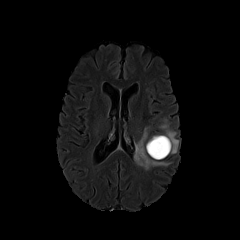
FLAIR MRI.
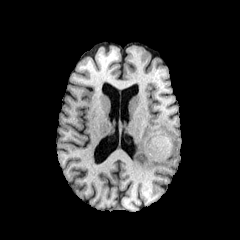
T1-weighted MR image.
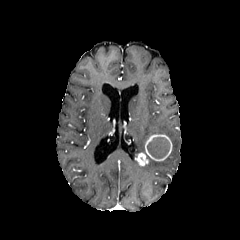
Post-contrast T1-weighted MRI of the same slice.
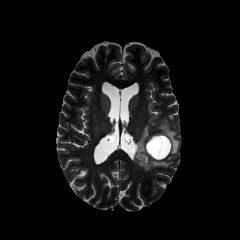
Same slice, T2-weighted MR image.
Brain, Image size 240x240
non-enhancing tumor core: region(147, 137, 170, 159) | enhancing tumor: region(135, 152, 148, 166); region(145, 133, 172, 161) | edema: region(134, 156, 172, 170); region(135, 117, 178, 155)